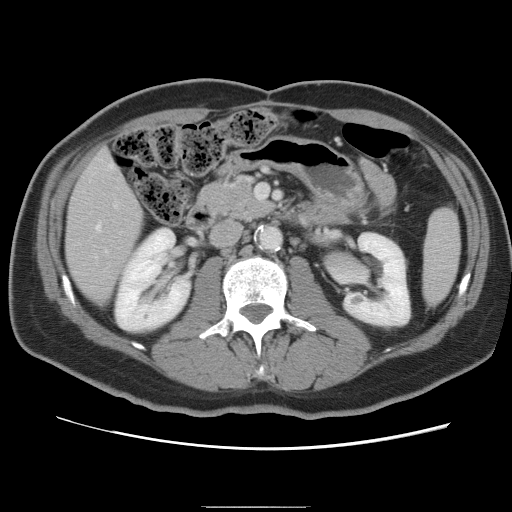
CT slice. Liver.

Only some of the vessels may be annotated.
Hepatic vessel at <bbox>93, 254, 96, 256</bbox>, <bbox>95, 223, 100, 230</bbox>, <bbox>113, 201, 117, 207</bbox>.